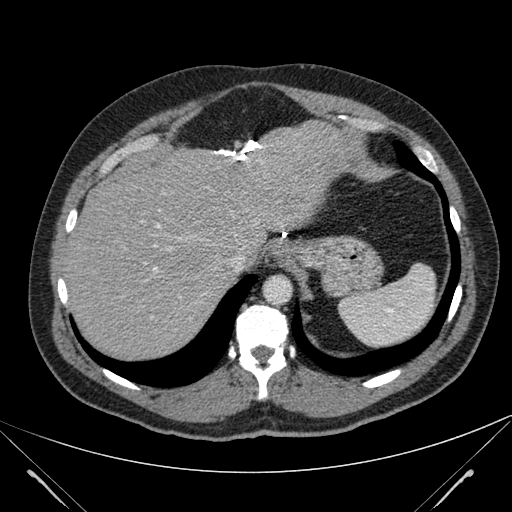
CT image
- liver: 63,122,369,360